Field of view 310 mm wide, 2.50 mm slice spacing | Computed tomography
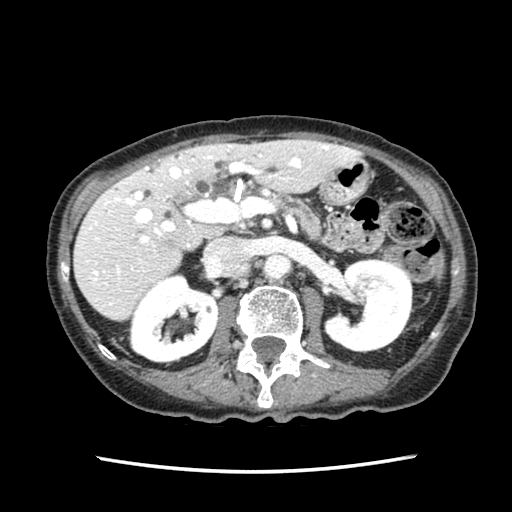
The pancreas is located at box=[277, 197, 320, 239].